240x240. Image width 240 mm. Head.
FLAIR magnetic resonance.
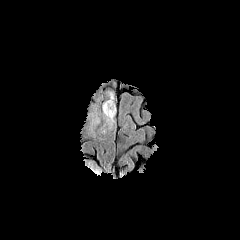
T1-weighted MR.
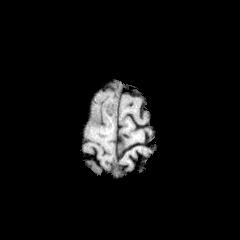
Post-contrast T1-weighted MR image.
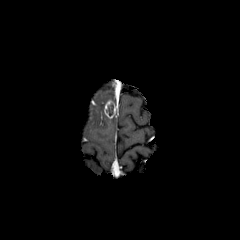
T2-weighted MRI.
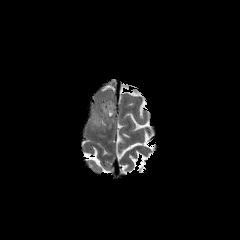
The enhancing tumor is bounded by rect(104, 100, 116, 118). The non-enhancing tumor core lies within rect(107, 104, 113, 116).